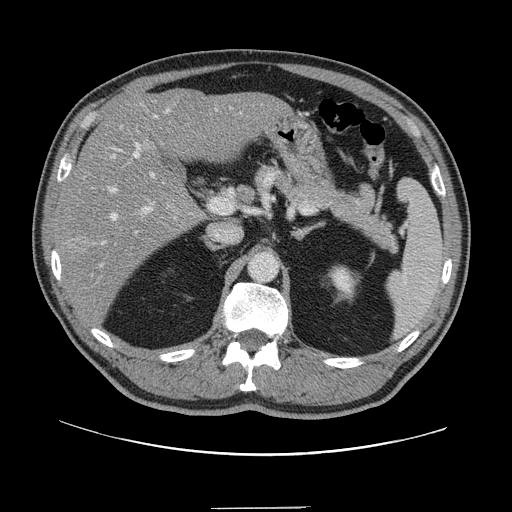 Computed tomography

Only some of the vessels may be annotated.
11 hepatic vessel regions are located at left=166, top=109, right=169, bottom=112; left=110, top=187, right=116, bottom=192; left=112, top=214, right=116, bottom=219; left=101, top=265, right=102, bottom=266; left=134, top=144, right=140, bottom=157; left=151, top=173, right=154, bottom=177; left=216, top=108, right=217, bottom=110; left=112, top=148, right=119, bottom=157; left=154, top=116, right=157, bottom=117; left=142, top=203, right=154, bottom=212; left=102, top=242, right=104, bottom=243. The liver tumor is bounded by left=69, top=237, right=90, bottom=255.